CT image.

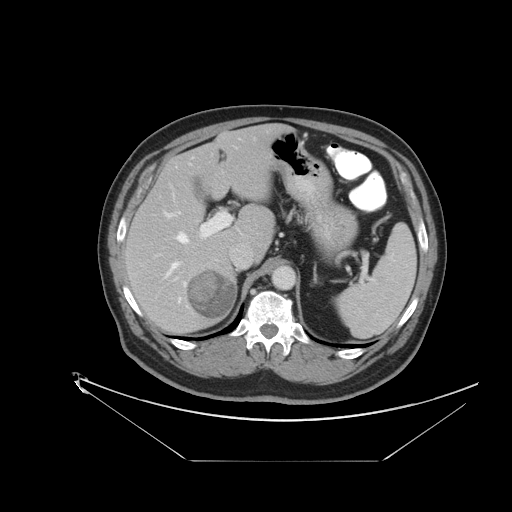

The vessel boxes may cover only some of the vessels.
* liver tumor: {"x1": 187, "y1": 270, "x2": 236, "y2": 319}
* hepatic vessel: {"x1": 165, "y1": 262, "x2": 179, "y2": 277}, {"x1": 179, "y1": 298, "x2": 180, "y2": 302}, {"x1": 183, "y1": 282, "x2": 186, "y2": 285}, {"x1": 164, "y1": 211, "x2": 180, "y2": 217}, {"x1": 177, "y1": 232, "x2": 188, "y2": 243}, {"x1": 200, "y1": 211, "x2": 232, "y2": 237}, {"x1": 173, "y1": 278, "x2": 177, "y2": 280}